CT scan slice
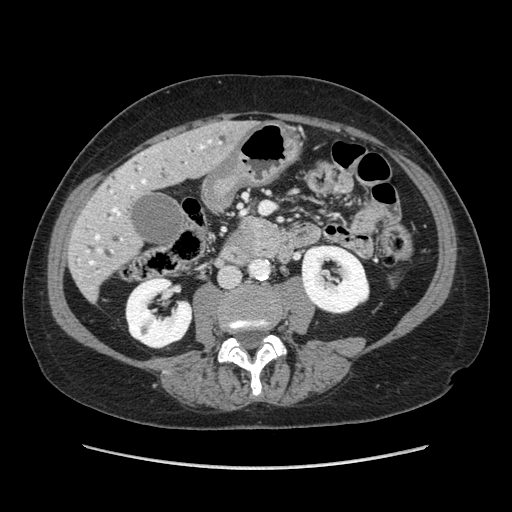
Pancreatic tumor: bounding box (232,229,249,250).
Pancreas: bounding box (229,214,276,258).